Slice 51/155
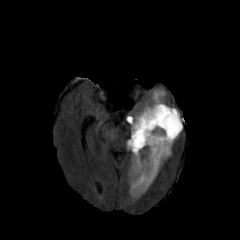
FLAIR MR.
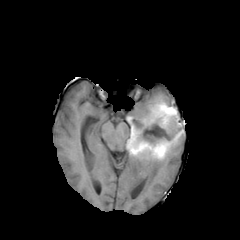
T1-weighted magnetic resonance of the same slice.
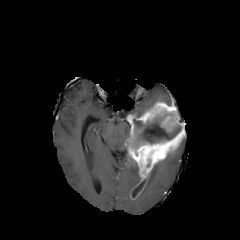
Same slice, post-contrast T1-weighted MRI.
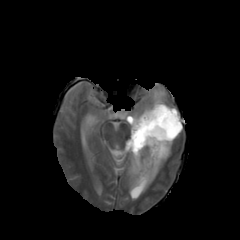
T2-weighted MR image.
non-enhancing tumor core: 132,160,162,195; 130,156,138,174; 134,115,181,143 | enhancing tumor: 127,101,184,181 | edema: 152,90,165,102; 134,160,163,196; 130,178,137,195